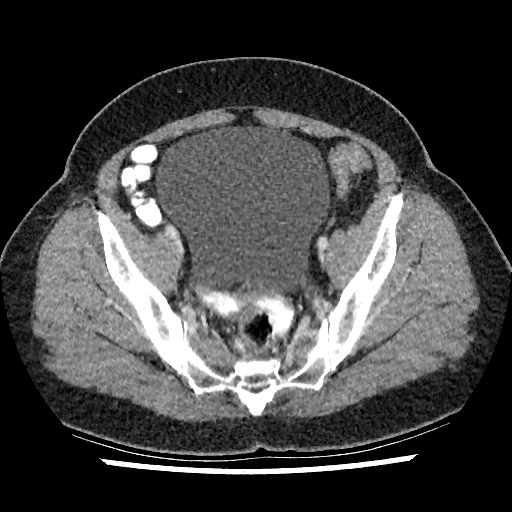

Computed tomography; 512x512 px

Segmented structures:
* urinary bladder: 156 124 329 293